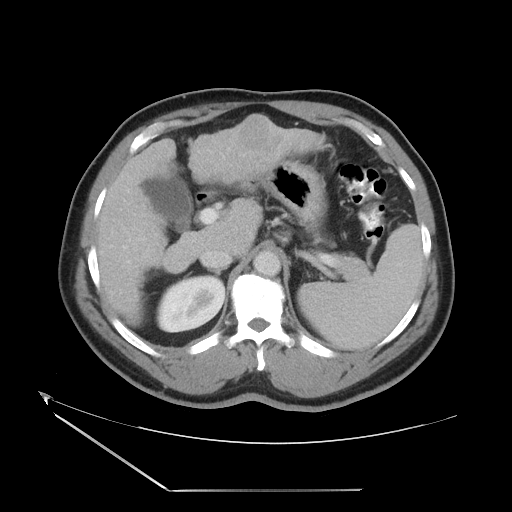
CT slice, 512x512 px, Abdomen
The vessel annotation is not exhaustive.
Hepatic vessel: bbox=[123, 246, 126, 248]; bbox=[127, 260, 130, 262]; bbox=[141, 238, 143, 239].
Liver tumor: bbox=[237, 116, 280, 151].